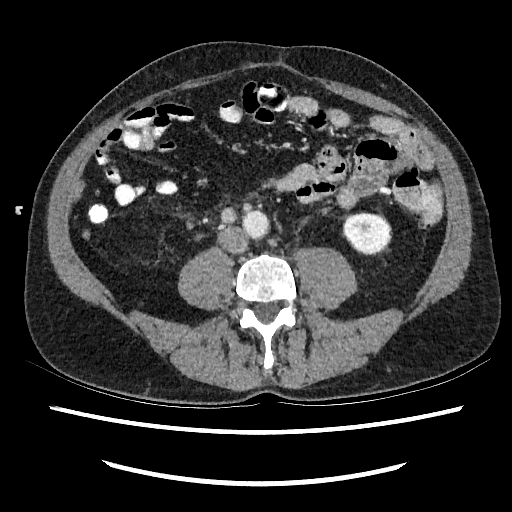

512x512 | Abdomen | CT
<segmentation>
  <kidney>[x1=345, y1=214, x2=389, y2=253]</kidney>
</segmentation>